Image width 382 mm, CT image
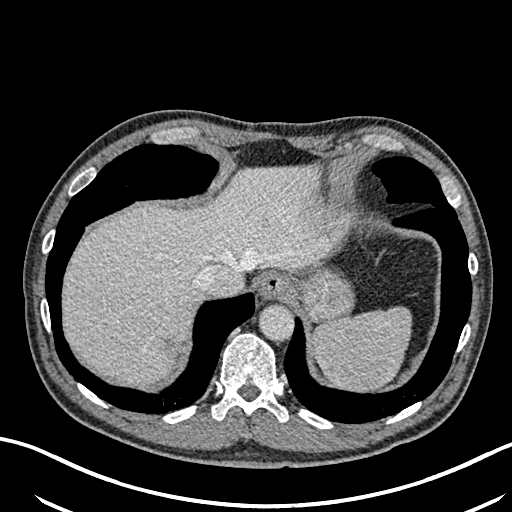 Annotated regions:
• liver lesion: 163, 336, 176, 353
• liver: 62, 163, 326, 383